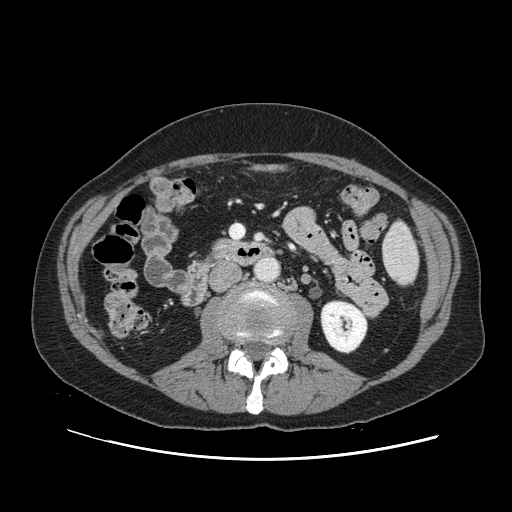

CT
{
  "pancreas": [
    "(x1=212, y1=241, x2=229, y2=251)"
  ]
}